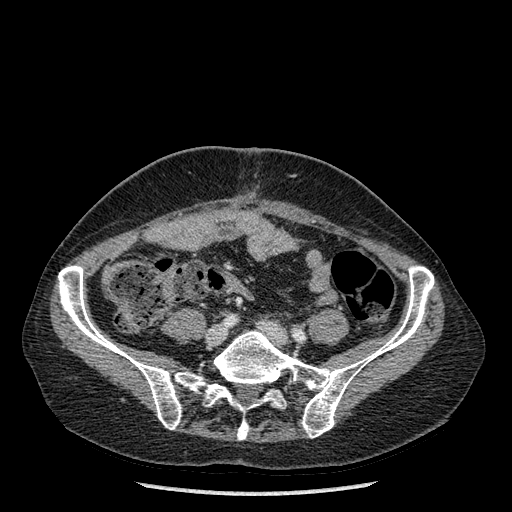

CT | Image size 512x512
<segmentation>
  <bone>58 265 286 429, 214 265 434 438, 237 418 249 440</bone>
</segmentation>